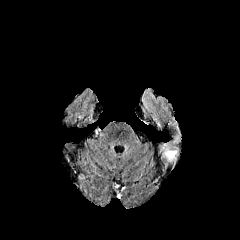
FLAIR MR image.
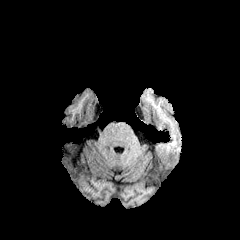
T1-weighted MR.
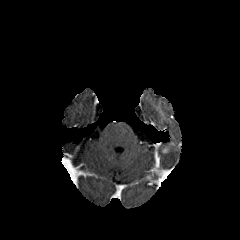
Same slice, post-contrast T1-weighted magnetic resonance.
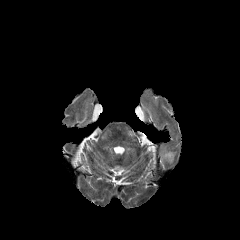
Same slice, T2-weighted MR.
Brain, 240x240
{
  "edema": [
    "x1=173, y1=134, x2=180, y2=144",
    "x1=162, y1=146, x2=178, y2=165"
  ]
}